Lower abdomen | Computed tomography | Slice index 76 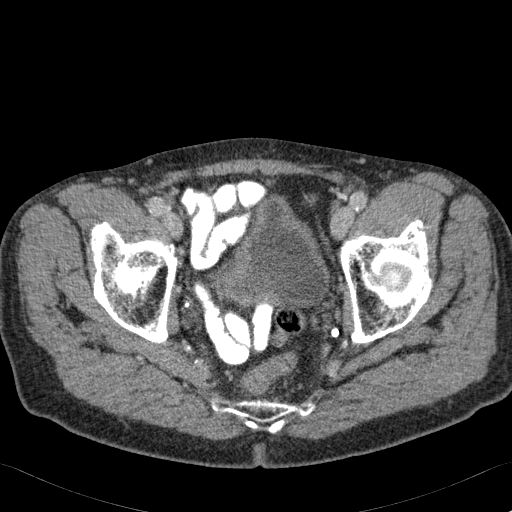
Urinary bladder: bounding box box=[216, 200, 329, 309].